Slice index 131, Head
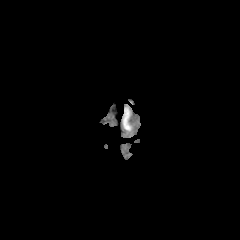
FLAIR MR.
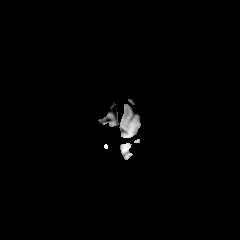
T1-weighted MR of the same slice.
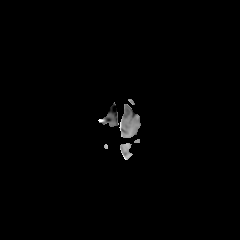
Post-contrast T1-weighted MR image.
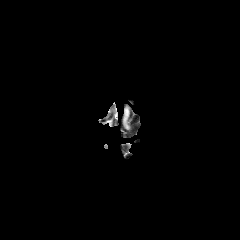
Same slice, T2-weighted MR.
The edema is at 123, 108, 130, 129.